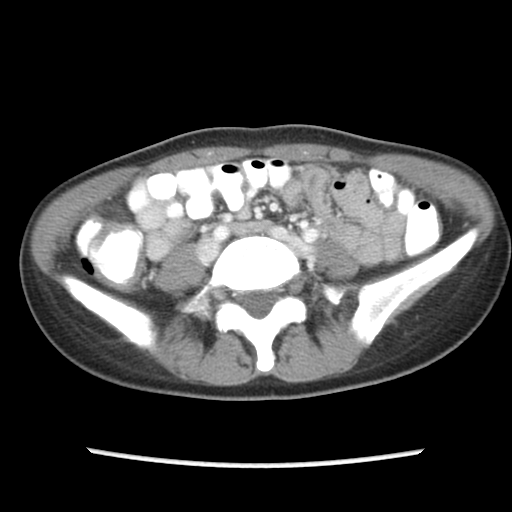 CT scan slice

The colon tumor is at (94, 252, 145, 291).